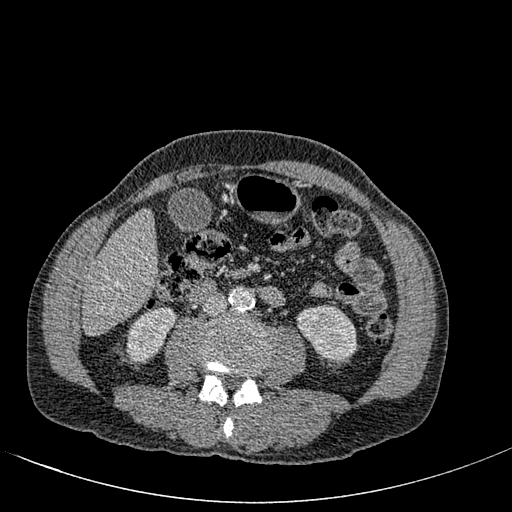

CT slice.
liver:
  - {"x1": 81, "y1": 208, "x2": 156, "y2": 332}
kidney:
  - {"x1": 126, "y1": 307, "x2": 175, "y2": 361}
  - {"x1": 297, "y1": 305, "x2": 356, "y2": 360}